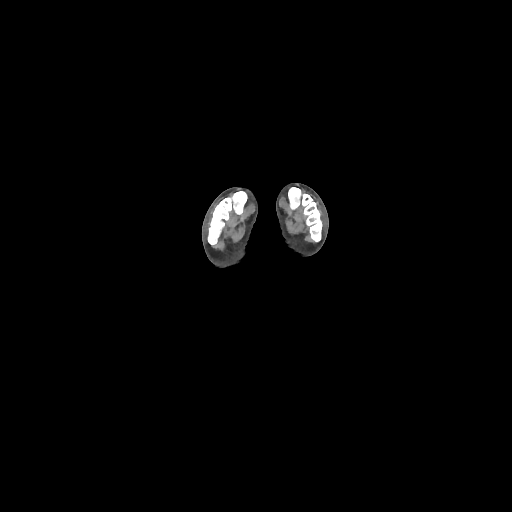 Image size 512x512. CT slice.
Bone — rect(288, 187, 321, 241); rect(208, 191, 247, 244).